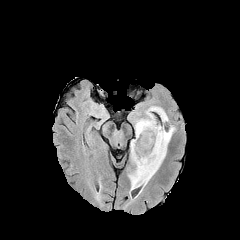
FLAIR magnetic resonance.
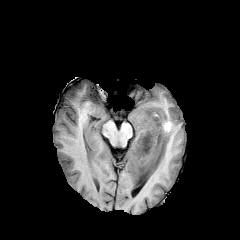
Same slice, T1-weighted MR image.
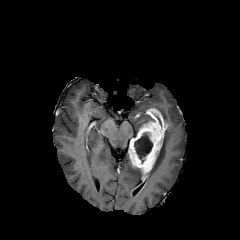
Same slice, post-contrast T1-weighted MR.
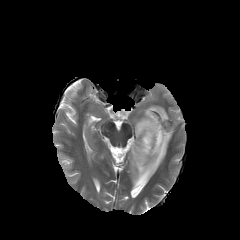
T2-weighted MRI.
Image size 240x240 | Head
The enhancing tumor appears at (128, 108, 166, 174). 3 edema regions are located at (129, 113, 145, 135), (128, 125, 175, 190), (147, 106, 168, 122). 2 non-enhancing tumor core regions are located at (134, 132, 153, 163), (138, 114, 155, 131).